512x512 px. Abdomen. Slice index 374. CT image.

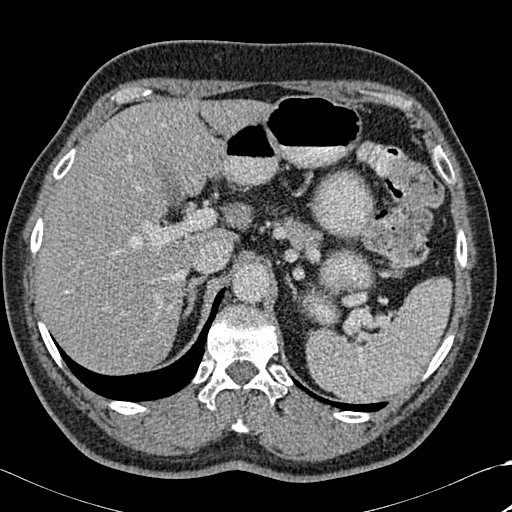
9 bone regions are located at (54,163,66,178), (39,323,60,364), (111,401,145,414), (233,420,247,431), (194,307,292,407), (425,336,452,377), (456,231,466,266), (31,219,42,252), (334,411,368,422). 2 lung regions appear at (57,288,225,401), (292,378,386,411). 3 liver regions are bounded by (238,206,249,228), (202,101,266,136), (41,100,221,374).